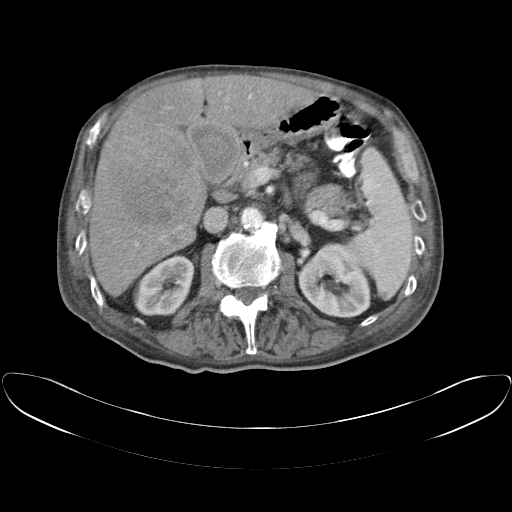
CT
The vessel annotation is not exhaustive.
hepatic_vessel:
  - left=172, top=231, right=173, bottom=232
  - left=135, top=242, right=138, bottom=245
  - left=179, top=226, right=181, bottom=228
  - left=166, top=242, right=167, bottom=243
  - left=159, top=231, right=165, bottom=241
  - left=248, top=94, right=251, bottom=98
  - left=225, top=99, right=228, bottom=109
  - left=163, top=106, right=171, bottom=109
liver_tumor:
  - left=113, top=163, right=191, bottom=228